CT; Lower abdomen; Slice index 80 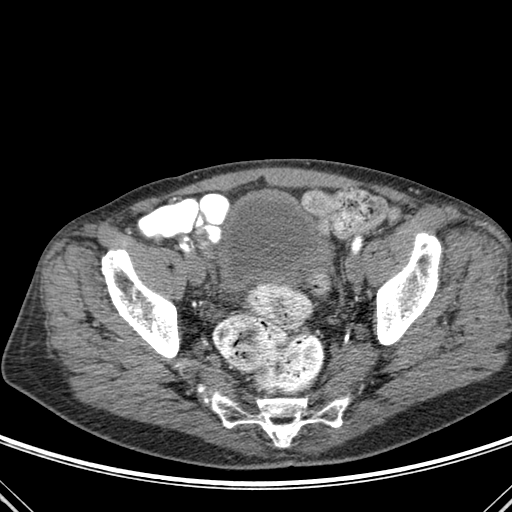

Segmented structures:
• urinary bladder: (x1=307, y1=291, x2=328, y2=301), (x1=208, y1=197, x2=340, y2=300)
• bone: (x1=101, y1=249, x2=179, y2=358), (x1=210, y1=391, x2=349, y2=447), (x1=376, y1=232, x2=441, y2=345)